Computed tomography. Pelvis.
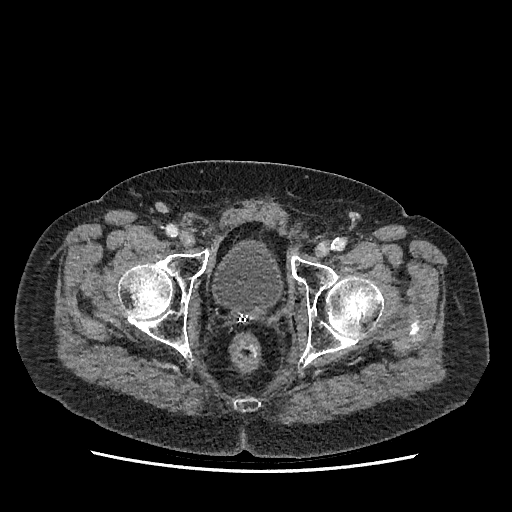

urinary bladder: x1=213, y1=245, x2=280, y2=312